CT slice, Field of view 500 mm wide, 5.00 mm slice spacing, Liver, Image size 512x512
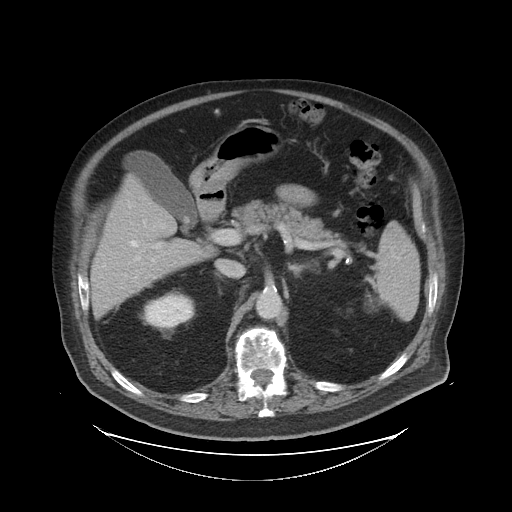
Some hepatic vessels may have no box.
Annotated regions:
• hepatic vessel: [155,244,159,247], [130,241,137,245], [136,253,139,258]